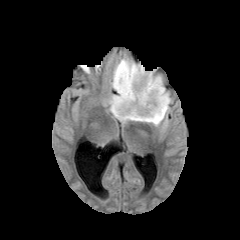
FLAIR MR.
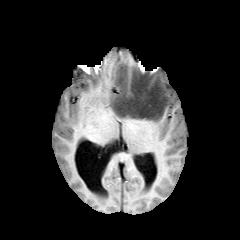
T1-weighted MR of the same slice.
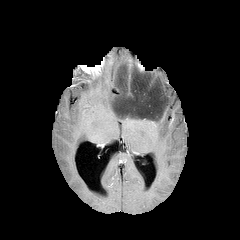
Post-contrast T1-weighted magnetic resonance.
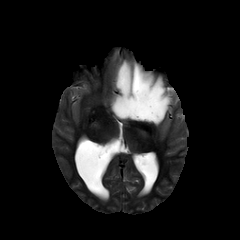
T2-weighted magnetic resonance.
240x240.
• edema: (x1=108, y1=57, x2=173, y2=128)
• non-enhancing tumor core: (x1=113, y1=64, x2=168, y2=121)
• enhancing tumor: (x1=127, y1=62, x2=133, y2=98)